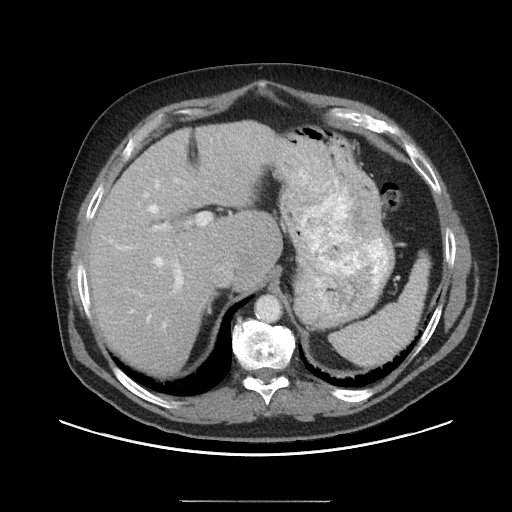

CT scan slice; Liver
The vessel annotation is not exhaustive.
11 hepatic vessel regions appear at x1=155, y1=180, x2=158, y2=187; x1=119, y1=246, x2=131, y2=249; x1=152, y1=225, x2=163, y2=230; x1=147, y1=315, x2=150, y2=319; x1=197, y1=214, x2=210, y2=224; x1=143, y1=192, x2=148, y2=197; x1=175, y1=179, x2=178, y2=182; x1=174, y1=264, x2=182, y2=288; x1=163, y1=323, x2=165, y2=326; x1=155, y1=257, x2=162, y2=266; x1=148, y1=205, x2=157, y2=212.